MR 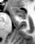
anterior hippocampus: 10 6 25 18